Lower abdomen; Image size 512x512; Slice 103 of 841; CT scan slice

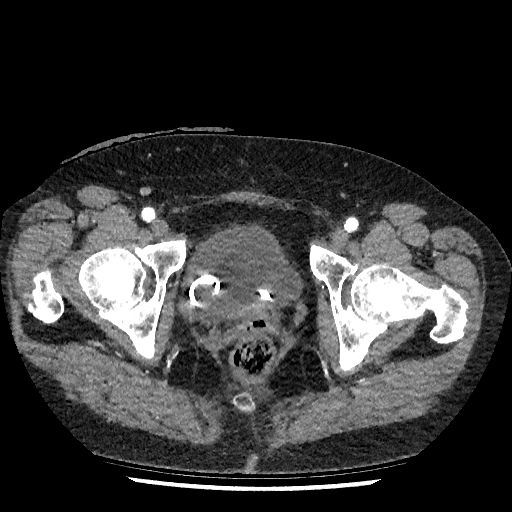

<segmentation>
  <urinary_bladder>177, 224, 296, 326</urinary_bladder>
</segmentation>